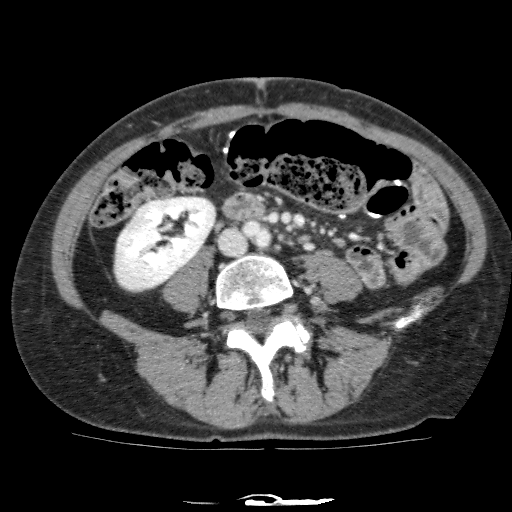
CT | Abdomen | 512x512

Kidney: bounding box <box>116,197,214,288</box>.